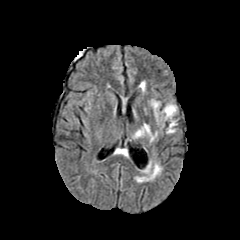
FLAIR magnetic resonance.
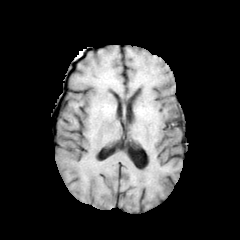
Same slice, T1-weighted MRI.
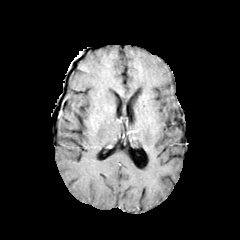
Post-contrast T1-weighted MRI of the same slice.
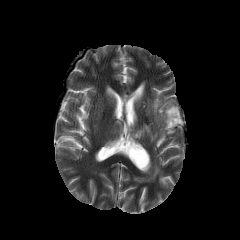
T2-weighted magnetic resonance of the same slice.
Brain, 240x240
4 edema regions are bounded by [132, 124, 151, 138], [139, 82, 145, 93], [150, 97, 178, 133], [147, 165, 160, 177].